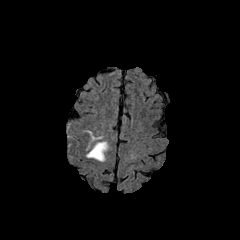
FLAIR MRI.
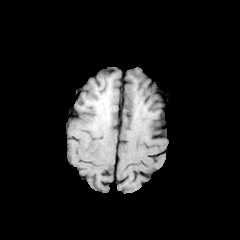
T1-weighted MRI.
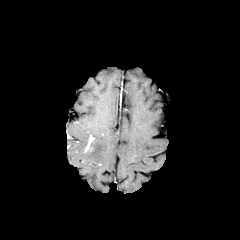
Post-contrast T1-weighted magnetic resonance.
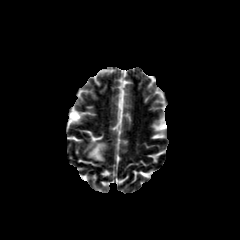
Same slice, T2-weighted MR image.
240x240 px
edema: rect(82, 130, 108, 162)